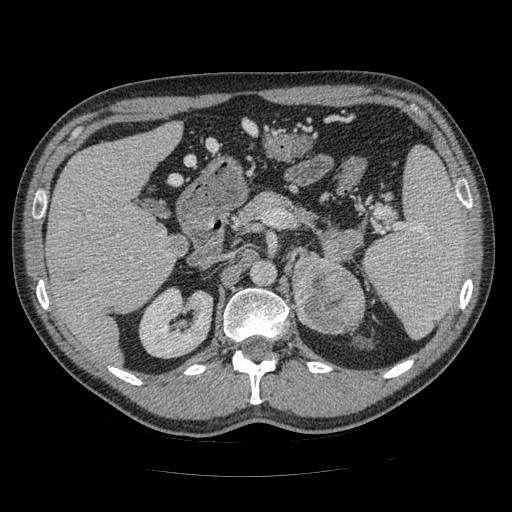
CT slice | Abdomen
pancreas:
  - [242,192,360,274]
pancreatic_tumor:
  - [294,257,365,332]